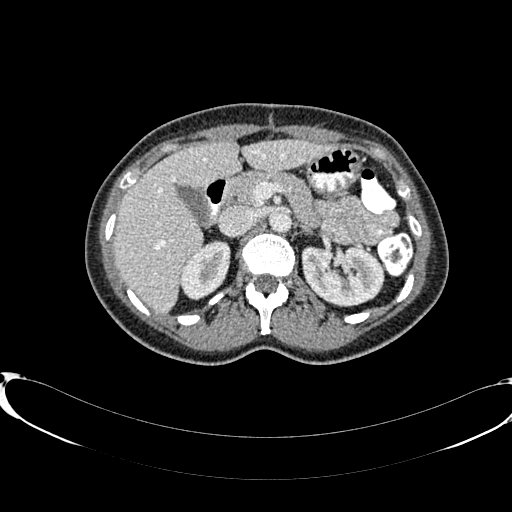
Image size 512x512. Abdomen. CT.

2 liver regions are located at <bbox>240, 140, 336, 170</bbox>, <bbox>112, 143, 242, 313</bbox>. 2 kidney regions appear at <bbox>303, 249, 382, 304</bbox>, <bbox>182, 243, 228, 297</bbox>.